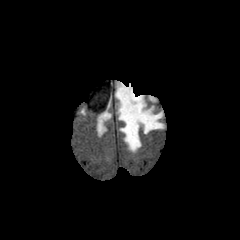
FLAIR magnetic resonance.
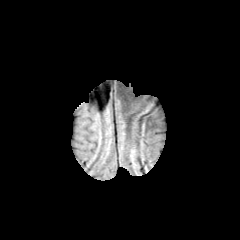
T1-weighted MRI.
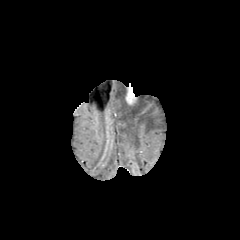
Post-contrast T1-weighted MRI of the same slice.
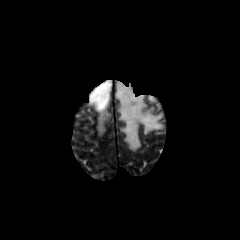
T2-weighted MR image.
Edema at [115,81,164,151].
Enhancing tumor at [126,90,135,103].